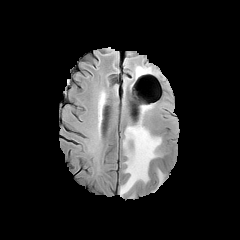
FLAIR MR image.
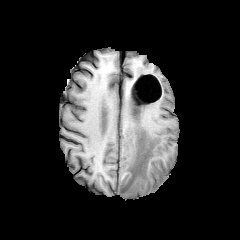
Same slice, T1-weighted MRI.
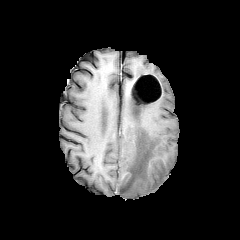
Post-contrast T1-weighted MR image.
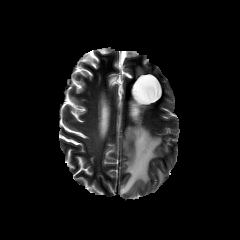
Same slice, T2-weighted MR.
Image size 240x240
edema:
  - 136, 68, 144, 76
  - 120, 120, 161, 195